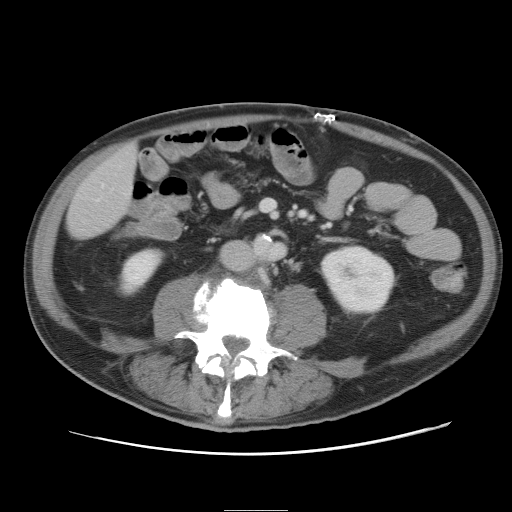 Abdomen. 512x512 px. CT.

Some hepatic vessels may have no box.
The hepatic vessel is at 130, 145, 133, 149.